Head | Slice 126 of 155 | Field of view 240 mm wide, 1.00 mm slice spacing
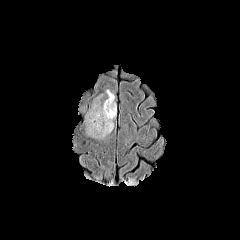
FLAIR magnetic resonance.
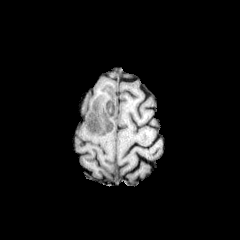
T1-weighted magnetic resonance.
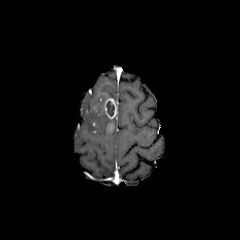
Post-contrast T1-weighted MRI.
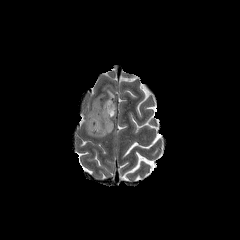
T2-weighted MR.
* enhancing tumor: [105, 98, 116, 118], [106, 123, 113, 131]
* non-enhancing tumor core: [106, 101, 114, 117]
* edema: [89, 103, 111, 131]